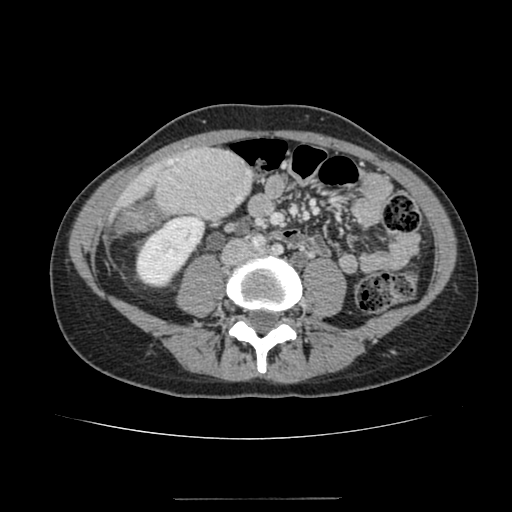

Image size 512x512, CT slice
* liver: {"x1": 108, "y1": 152, "x2": 185, "y2": 222}
* kidney: {"x1": 138, "y1": 217, "x2": 203, "y2": 283}
* hepatic lesion: {"x1": 155, "y1": 148, "x2": 251, "y2": 219}